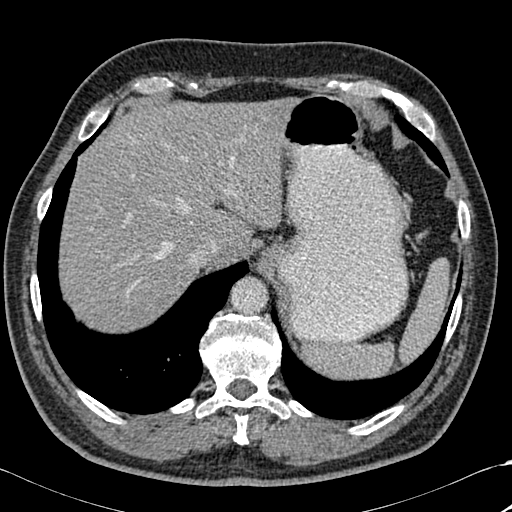
CT
lung:
  - l=37, t=117, r=248, b=414
  - l=394, t=114, r=448, b=176
  - l=271, t=263, r=462, b=419
liver:
  - l=208, t=248, r=229, b=264
  - l=60, t=99, r=292, b=331
bone:
  - l=234, t=415, r=247, b=443
  - l=196, t=314, r=311, b=418
  - l=446, t=296, r=461, b=340
  - l=78, t=391, r=121, b=423
  - l=79, t=111, r=106, b=140
  - l=171, t=399, r=193, b=413
  - l=37, t=189, r=51, b=219
  - l=143, t=78, r=172, b=91
  - l=30, t=275, r=41, b=319
  - l=458, t=201, r=464, b=237
  - l=342, t=83, r=434, b=139
  - l=349, t=405, r=403, b=435
  - l=466, t=206, r=469, b=237